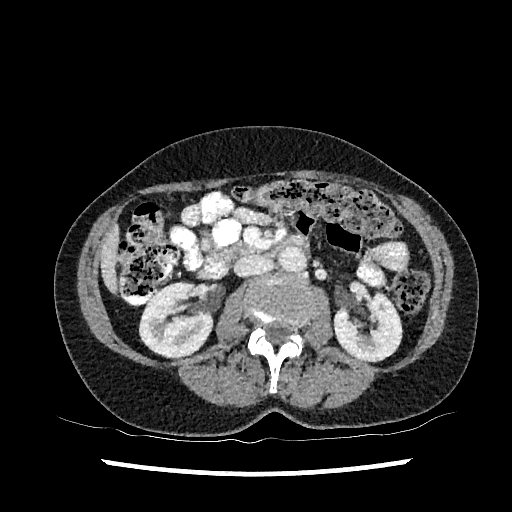

CT. liver:
  - l=101, t=226, r=118, b=290
kidney:
  - l=140, t=283, r=212, b=357
  - l=335, t=294, r=401, b=360